240x240. Head.
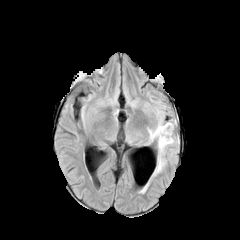
FLAIR MR image.
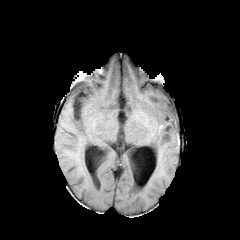
T1-weighted magnetic resonance.
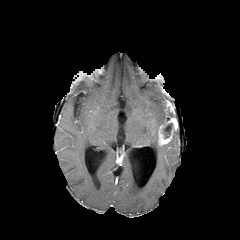
Post-contrast T1-weighted MR image.
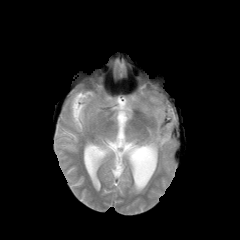
T2-weighted MR image.
Edema at bbox=[146, 100, 174, 175].
Non-enhancing tumor core at bbox=[164, 105, 176, 124].
Enhancing tumor at bbox=[158, 134, 169, 143].